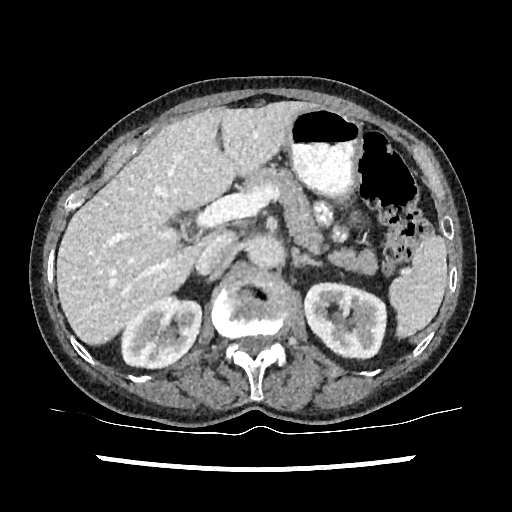 Image size 512x512, Computed tomography
The liver is at l=58, t=102, r=317, b=344. 2 kidney regions are located at l=122, t=298, r=201, b=370; l=305, t=284, r=385, b=357.